CT scan slice | Abdomen
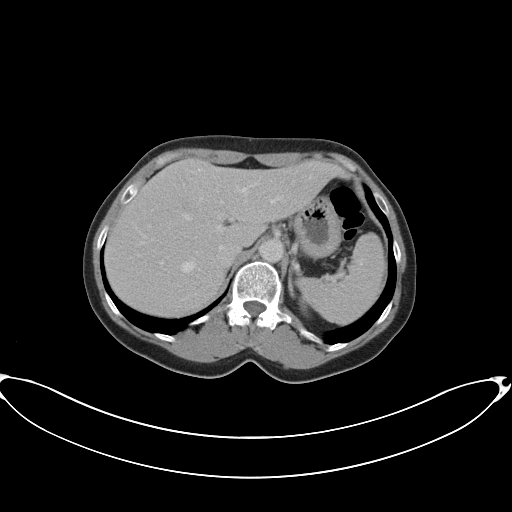
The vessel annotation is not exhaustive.
<segmentation>
  <hepatic_vessel>left=236, top=182, right=257, bottom=195; left=219, top=215, right=221, bottom=217; left=183, top=263, right=194, bottom=270; left=270, top=196, right=282, bottom=203; left=216, top=226, right=222, bottom=231</hepatic_vessel>
</segmentation>